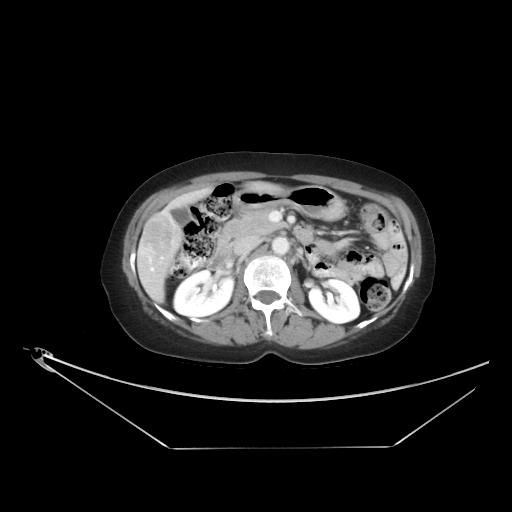 Computed tomography | 512x512 px | Liver
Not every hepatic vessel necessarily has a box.
The liver tumor appears at x1=140, y1=215, x2=177, y2=275.